Field of view 240 mm wide, 1.00 mm slice spacing, Image size 240x240, Brain, Slice index 79
FLAIR MR image.
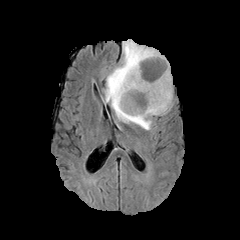
T1-weighted MR image.
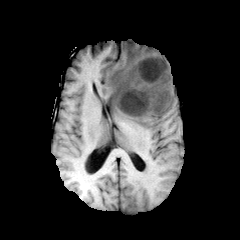
Post-contrast T1-weighted magnetic resonance.
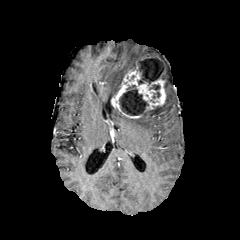
T2-weighted MR image.
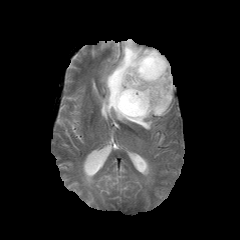
Findings:
* enhancing tumor: l=111, t=54, r=167, b=118
* edema: l=103, t=39, r=173, b=130
* non-enhancing tumor core: l=119, t=85, r=148, b=115; l=141, t=59, r=162, b=83